FLAIR magnetic resonance.
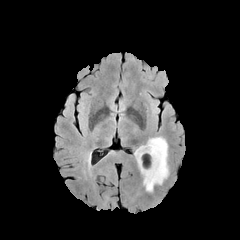
T1-weighted MR image.
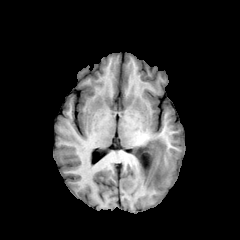
Post-contrast T1-weighted MRI.
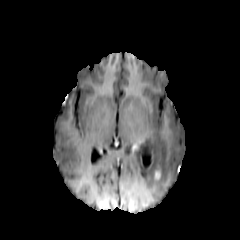
T2-weighted MR image.
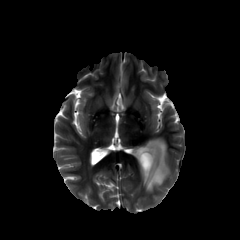
Annotated regions:
- edema: box=[134, 136, 169, 192]; box=[153, 103, 159, 122]